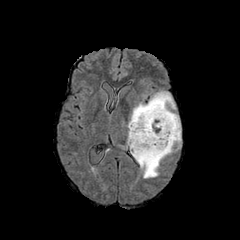
FLAIR MR.
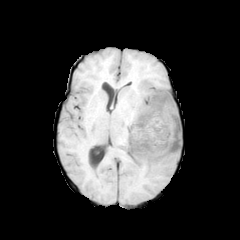
T1-weighted MR image of the same slice.
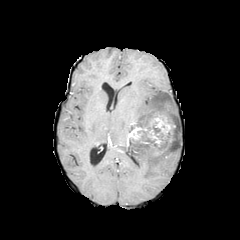
Post-contrast T1-weighted MR.
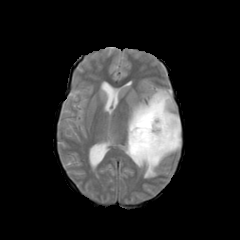
Same slice, T2-weighted MRI.
240x240
{
  "edema": [
    "l=128, t=89, r=181, b=178"
  ],
  "non-enhancing_tumor_core": [
    "l=130, t=103, r=165, b=133",
    "l=127, t=118, r=177, b=157"
  ],
  "enhancing_tumor": [
    "l=127, t=114, r=171, b=146"
  ]
}